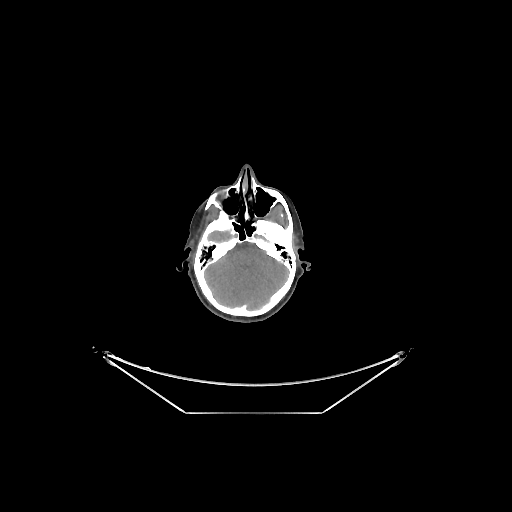

CT, 512x512 px
Annotated regions:
• brain: {"x1": 208, "y1": 231, "x2": 236, "y2": 241}, {"x1": 204, "y1": 241, "x2": 287, "y2": 310}